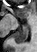 Medial temporal lobe | MRI | 37x52
The posterior hippocampus appears at bbox(15, 24, 29, 43).